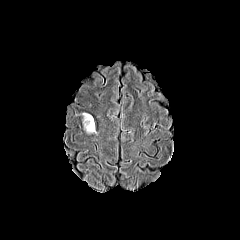
FLAIR MRI.
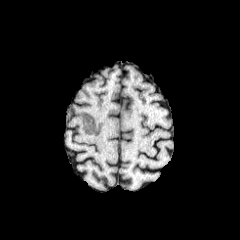
Same slice, T1-weighted MRI.
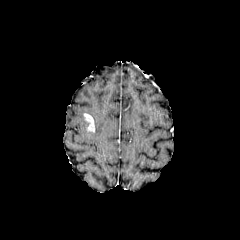
Post-contrast T1-weighted magnetic resonance.
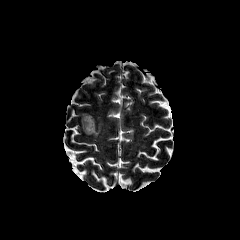
Same slice, T2-weighted MRI.
The enhancing tumor is at [84, 113, 94, 132]. The edema lies within [82, 117, 93, 134].